512x512; CT

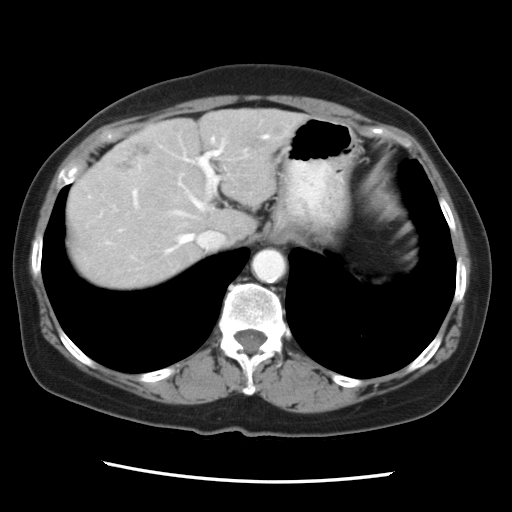

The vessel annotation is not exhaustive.
Annotated regions:
• hepatic vessel: x1=170, y1=209, x2=191, y2=216; x1=131, y1=187, x2=138, y2=208; x1=165, y1=232, x2=223, y2=253; x1=200, y1=141, x2=224, y2=194; x1=178, y1=180, x2=206, y2=211; x1=104, y1=240, x2=110, y2=244
• liver tumor: x1=119, y1=141, x2=144, y2=169